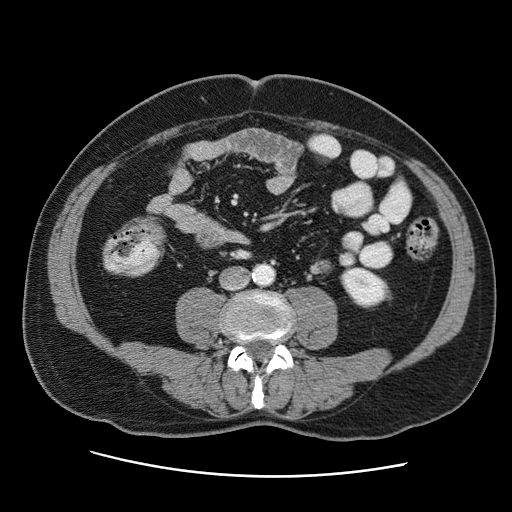
Computed tomography.
colon_tumor:
  - 131,220,165,244